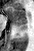
MRI slice

posterior hippocampus: region(20, 26, 27, 29) | anterior hippocampus: region(6, 7, 27, 25)